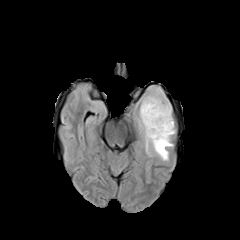
FLAIR MR.
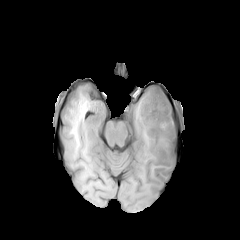
T1-weighted magnetic resonance.
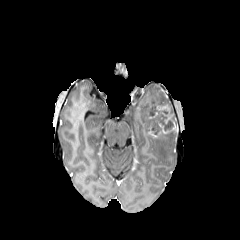
Post-contrast T1-weighted magnetic resonance.
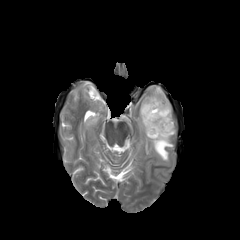
Same slice, T2-weighted MR.
240x240. Head.
Non-enhancing tumor core: region(143, 85, 176, 138).
Edema: region(133, 85, 176, 164).